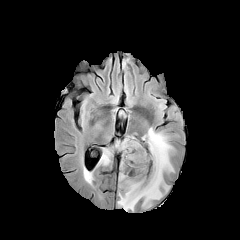
FLAIR MR.
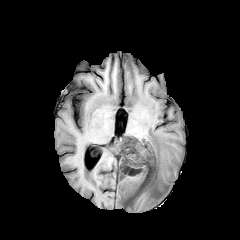
T1-weighted MRI.
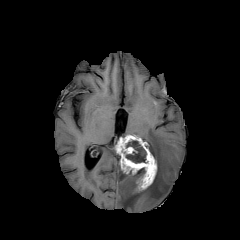
Post-contrast T1-weighted MRI of the same slice.
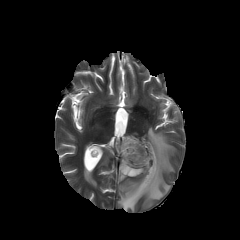
T2-weighted MRI of the same slice.
Head
3 non-enhancing tumor core regions are bounded by 136,167,147,185; 125,148,146,163; 126,136,158,166. 6 edema regions are located at 84,171,92,183; 131,172,141,181; 99,146,114,165; 132,144,145,159; 117,127,173,211; 119,170,127,181. The enhancing tumor is bounded by 115,136,157,189.